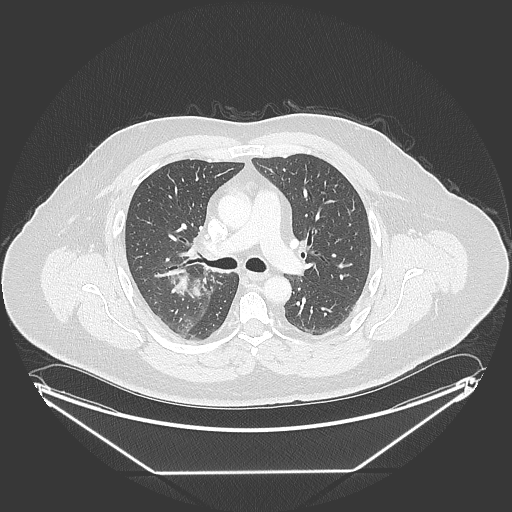
CT slice
{"lung_tumor": ["box(166, 266, 222, 299)"]}